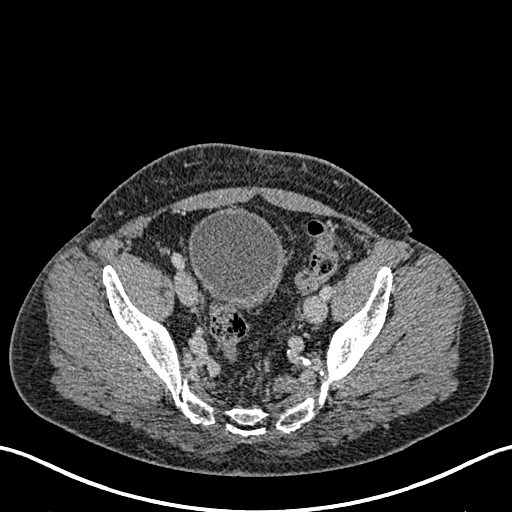 Lower abdomen; CT image
The urinary bladder is at 189, 211, 287, 310.